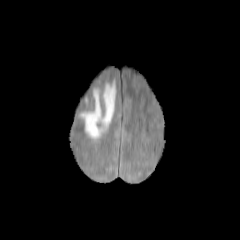
FLAIR MR.
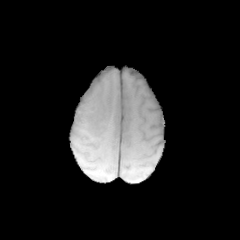
T1-weighted MR image of the same slice.
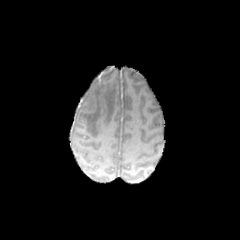
Post-contrast T1-weighted MRI.
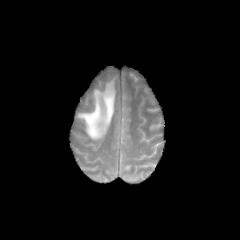
T2-weighted MRI.
240x240 px
<segmentation>
  <edema>(left=77, top=80, right=115, bottom=141)</edema>
</segmentation>